FLAIR MR.
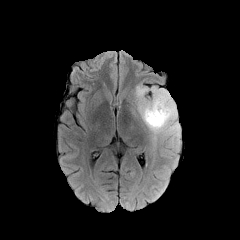
T1-weighted MRI.
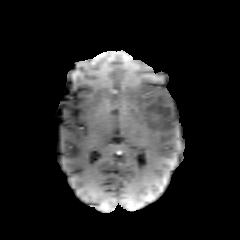
Post-contrast T1-weighted magnetic resonance.
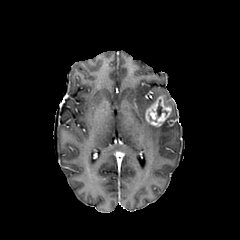
T2-weighted MR image.
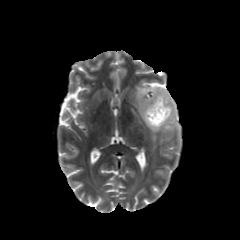
<segmentation>
  <edema>(x1=134, y1=82, x2=181, y2=158)</edema>
  <non-enhancing_tumor_core>(x1=157, y1=104, x2=162, y2=117)</non-enhancing_tumor_core>
  <enhancing_tumor>(x1=145, y1=94, x2=171, y2=127)</enhancing_tumor>
</segmentation>